Head
FLAIR MRI.
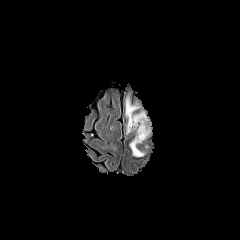
T1-weighted MRI.
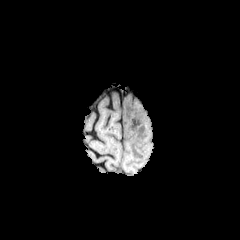
Post-contrast T1-weighted MRI.
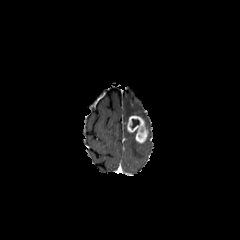
T2-weighted MR image.
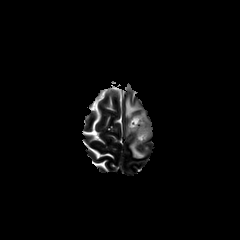
Edema = region(124, 95, 152, 137); region(129, 139, 148, 158).
Enhancing tumor = region(126, 115, 148, 143).